CT scan slice | 512x512 px
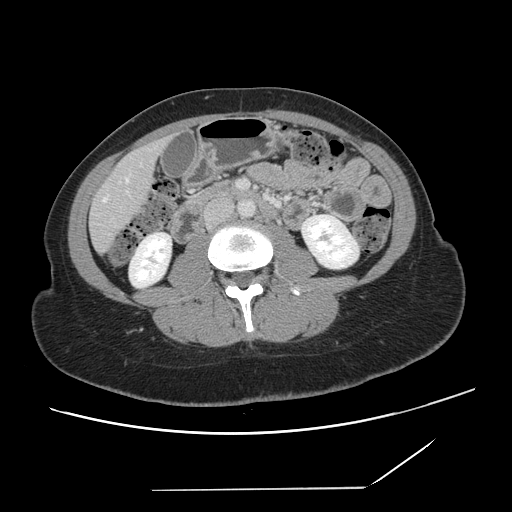

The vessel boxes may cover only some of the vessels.
hepatic_vessel:
  - x1=103, y1=195, x2=108, y2=201
  - x1=126, y1=175, x2=130, y2=181